Slice 69/155, Head
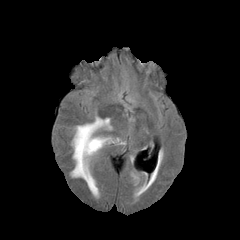
FLAIR magnetic resonance.
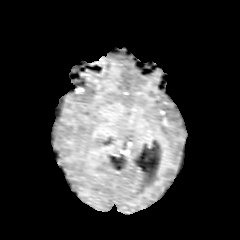
Same slice, T1-weighted MRI.
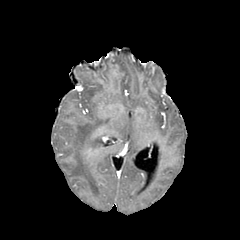
Post-contrast T1-weighted MR image.
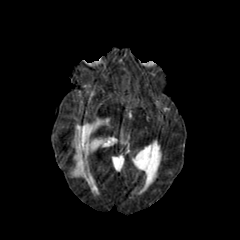
T2-weighted magnetic resonance.
{
  "edema": [
    "l=72, t=117, r=111, b=195"
  ],
  "enhancing_tumor": [
    "l=81, t=143, r=99, b=163"
  ]
}